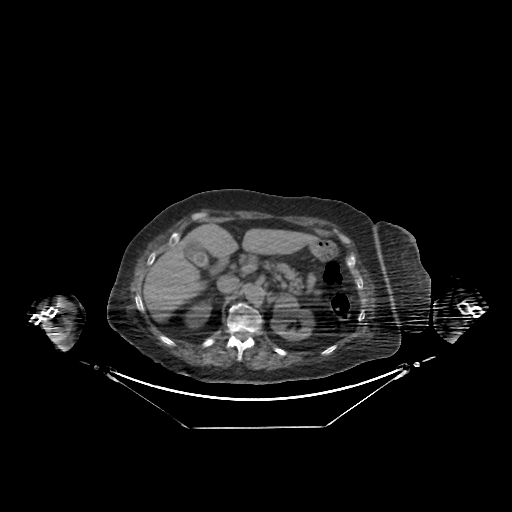
CT image; Image size 512x512

2 kidney regions are bounded by (185,300,211,327), (271,298,314,340). The liver lies within (142,223,321,322).